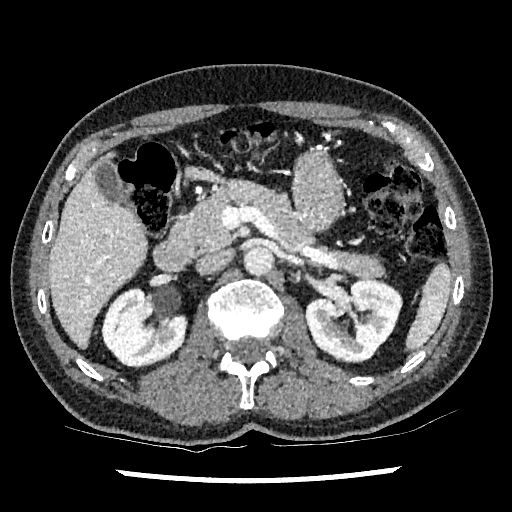 Liver | CT image

Kidney — 306:281:400:360, 103:290:185:365.
Liver — 48:151:146:348.